CT slice; Liver; Slice 29 of 88
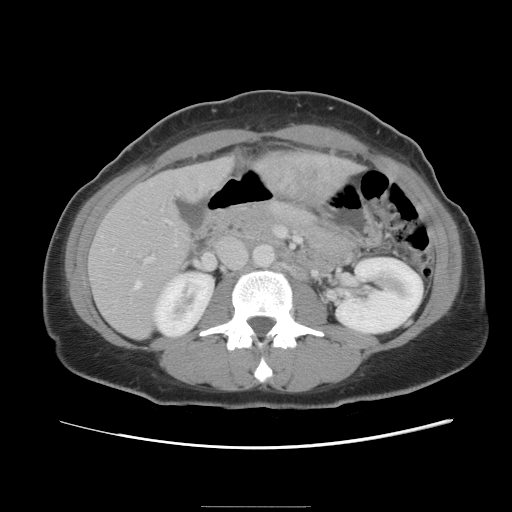
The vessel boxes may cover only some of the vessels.
Annotated regions:
- hepatic vessel: <bbox>143, 255, 153, 262</bbox>, <bbox>277, 231, 285, 235</bbox>, <bbox>112, 248, 113, 250</bbox>, <bbox>211, 241, 246, 269</bbox>, <bbox>296, 237, 299, 240</bbox>, <bbox>134, 281, 140, 287</bbox>, <bbox>168, 221, 171, 223</bbox>, <bbox>165, 219, 167, 220</bbox>, <bbox>200, 185, 201, 187</bbox>
- liver tumor: <bbox>267, 158, 333, 208</bbox>